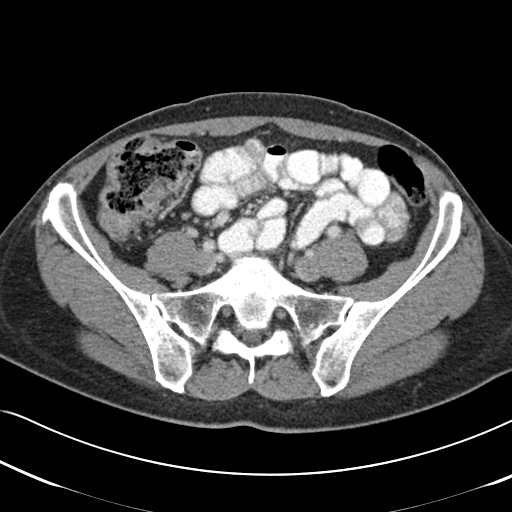

CT image.
2 colon tumor regions appear at [x1=142, y1=179, x2=169, y2=208], [x1=100, y1=208, x2=145, y2=238].